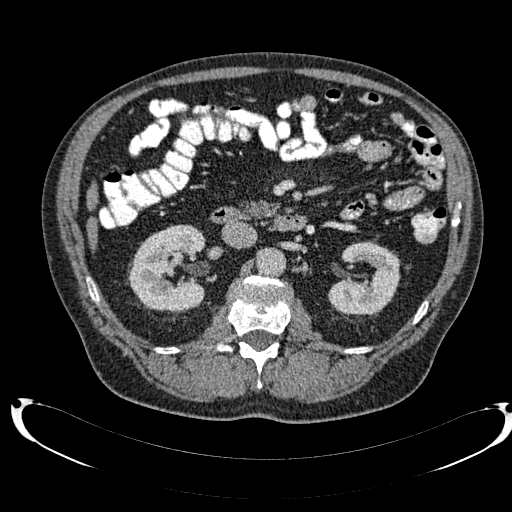 CT. 2 liver regions are located at (left=88, top=219, right=97, bottom=247), (left=87, top=185, right=97, bottom=209). 3 kidney regions are located at (left=328, top=242, right=399, bottom=314), (left=129, top=225, right=205, bottom=312), (left=208, top=246, right=222, bottom=259).